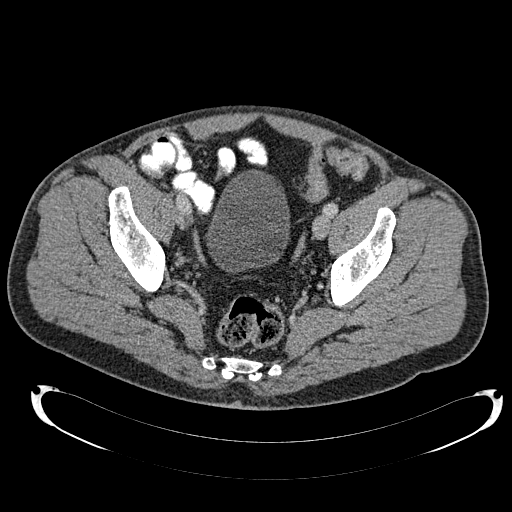 CT slice. 512x512. Lower abdomen.
urinary_bladder:
  - (left=205, top=169, right=289, bottom=272)